Head; Field of view 240 mm wide, 1.00 mm slice spacing; Slice 101/155
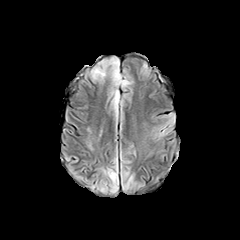
FLAIR MRI.
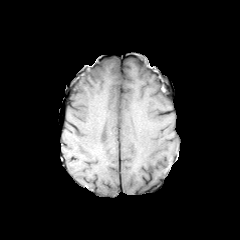
Same slice, T1-weighted MRI.
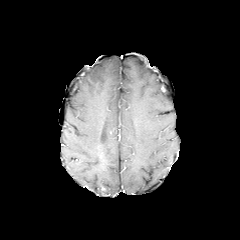
Post-contrast T1-weighted MR image.
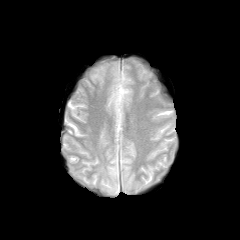
Same slice, T2-weighted magnetic resonance.
The edema is located at box(108, 167, 118, 184).